Image width 360 mm; Computed tomography; Slice 51/689
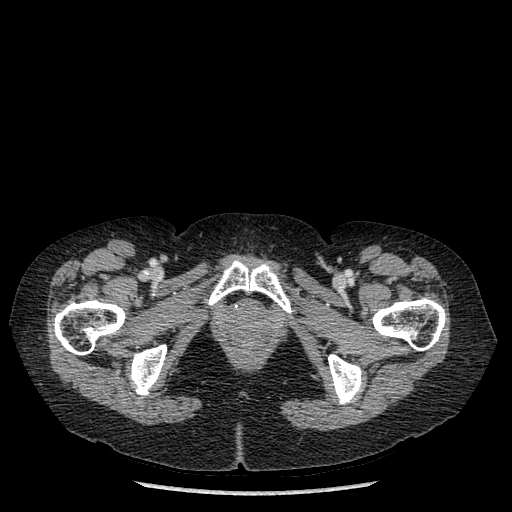

5 bone regions are bounded by (left=372, top=298, right=446, bottom=350), (left=328, top=354, right=362, bottom=404), (left=53, top=299, right=125, bottom=355), (left=129, top=344, right=166, bottom=395), (left=208, top=256, right=291, bottom=312).